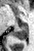 MR
The anterior hippocampus is located at x1=22 y1=23 x2=27 y2=24. The posterior hippocampus is at x1=12 y1=25 x2=28 y2=39.